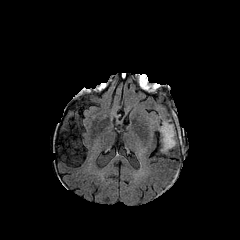
FLAIR MR.
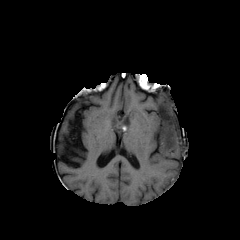
T1-weighted magnetic resonance.
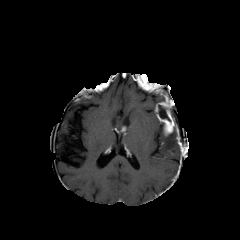
Same slice, post-contrast T1-weighted MRI.
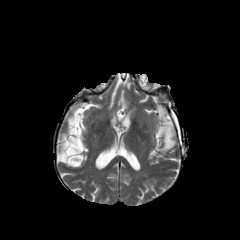
T2-weighted MR image.
Non-enhancing tumor core = <box>139,79,150,90</box>, <box>156,90,175,118</box>.
Edema = <box>158,124,177,155</box>.
Enhancing tumor = <box>158,109,176,135</box>.